Slice index 325 | Field of view 339x339 mm | CT scan slice 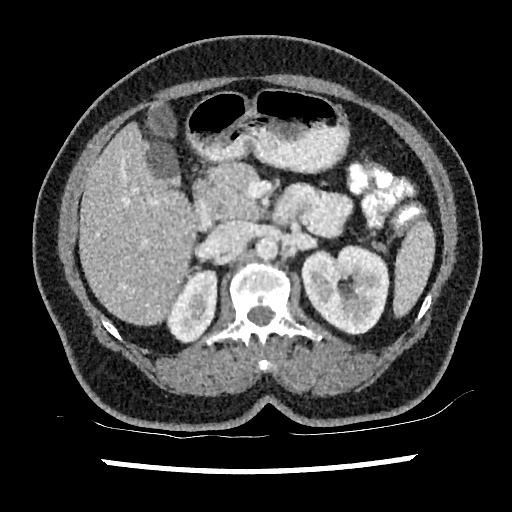 focal_liver_lesion:
  - [x1=146, y1=142, x2=178, y2=178]
liver:
  - [x1=79, y1=123, x2=193, y2=323]
kidney:
  - [x1=299, y1=247, x2=388, y2=333]
  - [x1=169, y1=271, x2=216, y2=341]